Medial temporal lobe, MRI slice
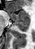 Posterior hippocampus at rect(13, 21, 29, 30).
Anterior hippocampus at rect(10, 9, 29, 21).